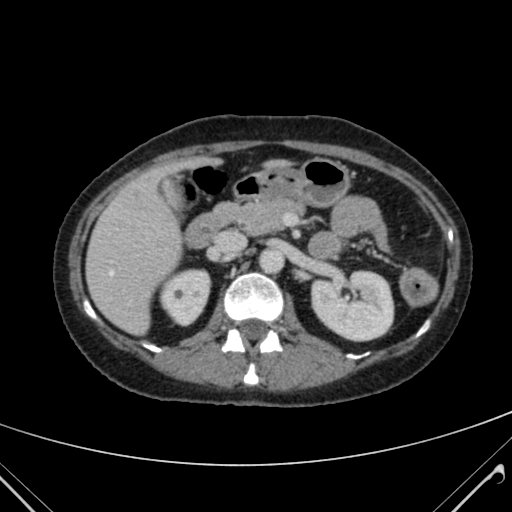

CT image
Annotated regions:
• liver: (left=86, top=165, right=179, bottom=331)
• kidney: (left=163, top=272, right=207, bottom=322), (left=313, top=273, right=392, bottom=339)